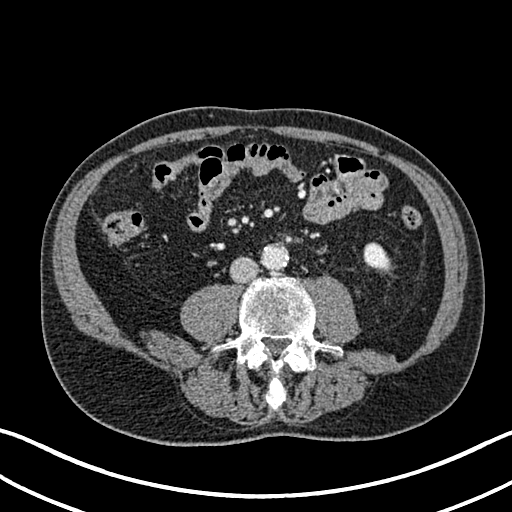

512x512 px, Abdomen, Computed tomography

The kidney lies within <box>364,243,388,268</box>.